512x512 px, CT slice, Slice 32/41, Abdomen

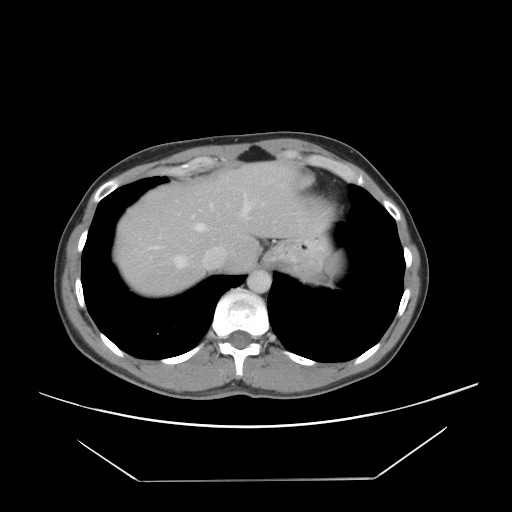
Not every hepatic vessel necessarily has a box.
hepatic_vessel:
  - <box>221,247,222,249</box>
  - <box>242,193,251,218</box>
  - <box>210,203,212,209</box>
  - <box>192,215,194,217</box>
  - <box>174,256,186,267</box>
  - <box>262,203,263,204</box>
  - <box>227,204,228,205</box>
  - <box>194,223,204,230</box>